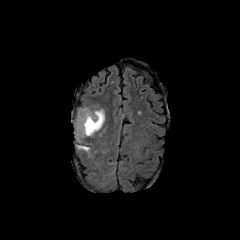
FLAIR magnetic resonance.
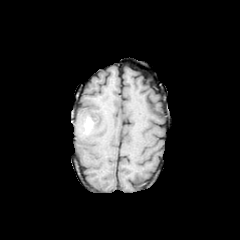
T1-weighted MR of the same slice.
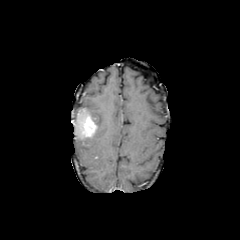
Post-contrast T1-weighted MRI of the same slice.
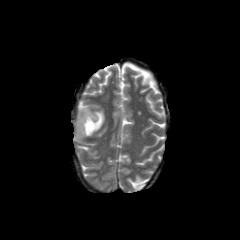
T2-weighted MR image of the same slice.
Image size 240x240.
edema:
  - (left=77, top=145, right=91, bottom=154)
  - (left=84, top=107, right=105, bottom=137)
enhancing_tumor:
  - (left=74, top=108, right=97, bottom=139)